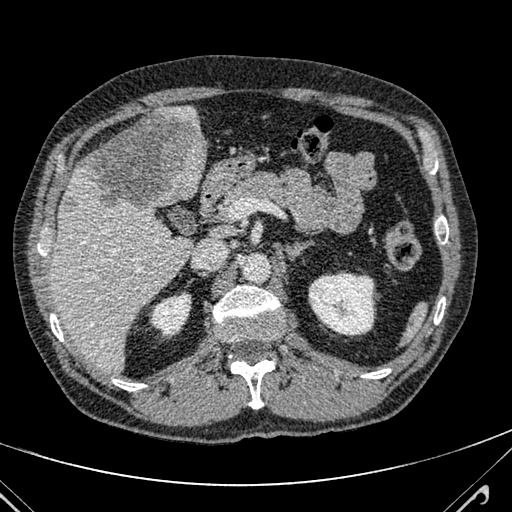
Liver | CT slice
2 liver regions are located at 52:161:203:371, 167:106:202:135. 2 hepatic lesion regions are located at 79:109:206:208, 63:194:72:206.